FLAIR MRI.
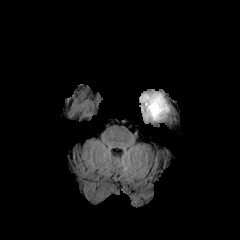
T1-weighted magnetic resonance.
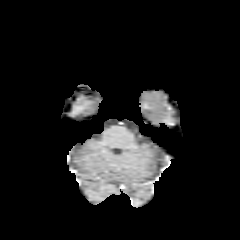
Post-contrast T1-weighted MR image.
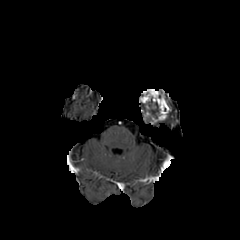
T2-weighted MR.
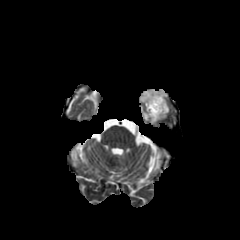
non-enhancing_tumor_core:
  - x1=146, y1=100, x2=159, y2=118
enhancing_tumor:
  - x1=140, y1=91, x2=170, y2=121